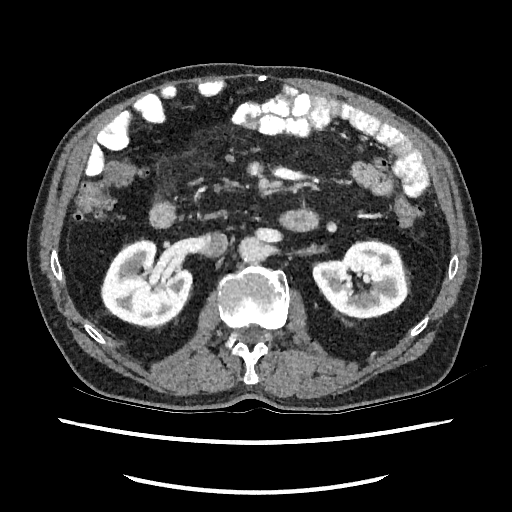

CT image. 512x512 px.
2 kidney regions are located at bbox=[101, 240, 192, 327]; bbox=[313, 241, 408, 318].